FLAIR magnetic resonance.
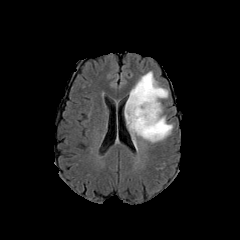
T1-weighted MRI.
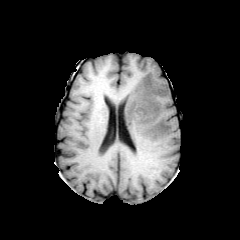
Post-contrast T1-weighted MR image.
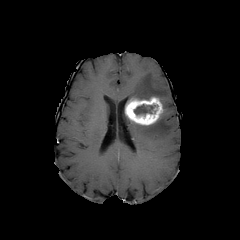
T2-weighted MR image.
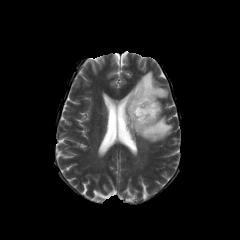
Brain
The enhancing tumor lies within (124,96,163,126). 2 edema regions appear at (127,71,168,99), (126,116,173,148). The non-enhancing tumor core lies within (134,104,153,114).